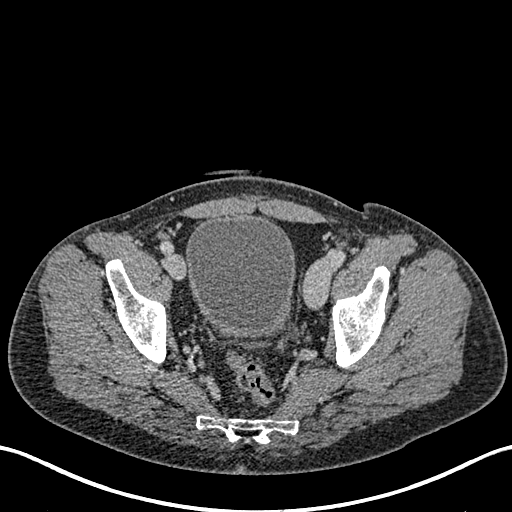
Lower abdomen | 512x512 px | CT slice

Urinary bladder = x1=185 y1=215 x2=295 y2=338.